FLAIR MR.
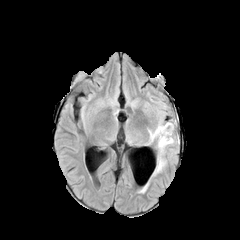
T1-weighted MR image.
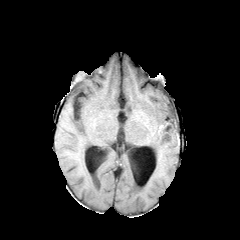
Post-contrast T1-weighted magnetic resonance.
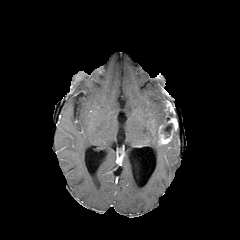
T2-weighted MR.
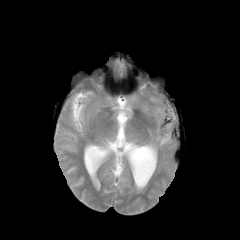
Brain
The enhancing tumor is at (left=159, top=134, right=169, bottom=143). The non-enhancing tumor core is bounded by (left=166, top=106, right=176, bottom=123). The edema appears at (left=146, top=105, right=174, bottom=174).